MR image. Slice index 21. Hippocampus.
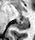
Annotated regions:
- posterior hippocampus: (14,20,28,30)